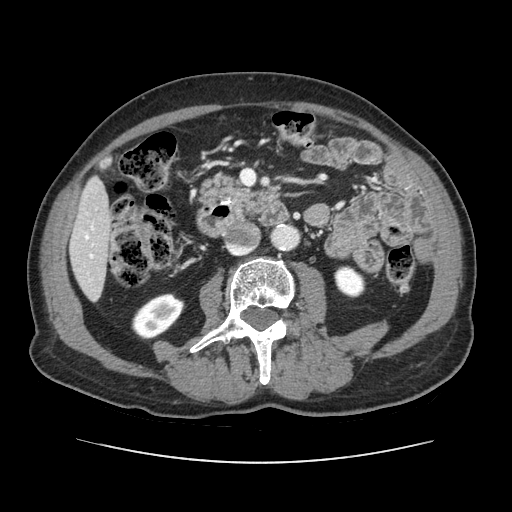 CT slice, 512x512
The pancreas is bounded by box=[233, 188, 275, 217].